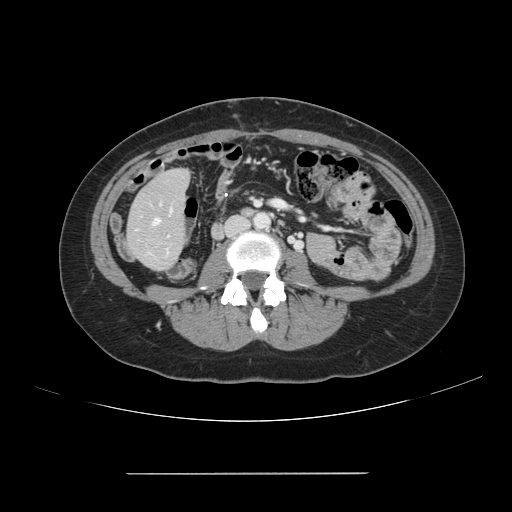 CT, Abdomen
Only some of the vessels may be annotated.
hepatic_vessel:
  - (left=170, top=209, right=171, bottom=211)
  - (left=153, top=219, right=159, bottom=224)